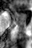

MR. Medial temporal lobe.
{"posterior_hippocampus": ["16, 22, 25, 27"], "anterior_hippocampus": ["12, 8, 25, 21"]}